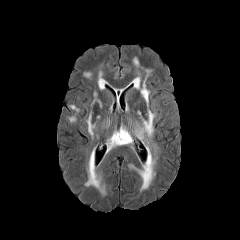
FLAIR MRI.
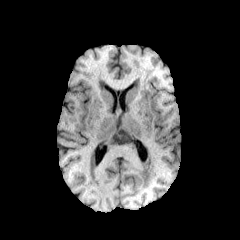
T1-weighted MRI.
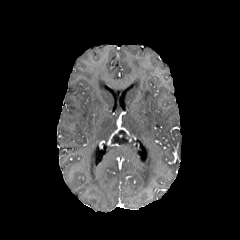
Post-contrast T1-weighted MRI of the same slice.
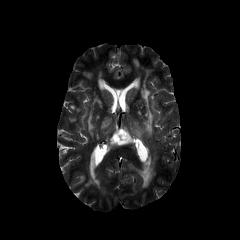
Same slice, T2-weighted MRI.
Image size 240x240, Brain
Non-enhancing tumor core — [x1=110, y1=130, x2=134, y2=149].
Edema — [x1=98, y1=71, x2=106, y2=90], [x1=131, y1=70, x2=151, y2=107], [x1=128, y1=144, x2=157, y2=192], [x1=84, y1=146, x2=105, y2=196], [x1=132, y1=110, x2=155, y2=143], [x1=86, y1=112, x2=95, y2=139].
Enhancing tumor — [x1=106, y1=127, x2=129, y2=144].